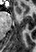
Medial temporal lobe; MR
Anterior hippocampus — box(15, 5, 21, 13).